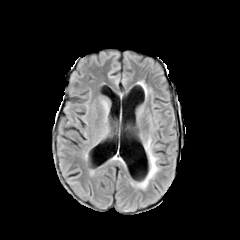
FLAIR MR.
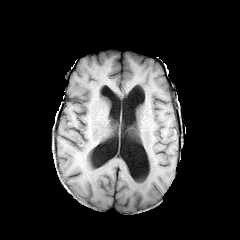
T1-weighted MR image.
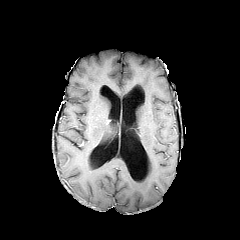
Post-contrast T1-weighted MR.
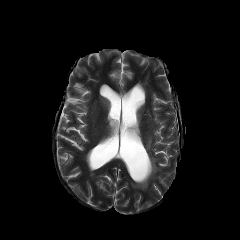
T2-weighted MR image.
240x240 px
<segmentation>
  <edema>{"x1": 136, "y1": 137, "x2": 160, "y2": 188}</edema>
</segmentation>